Field of view 240x240 mm. Brain.
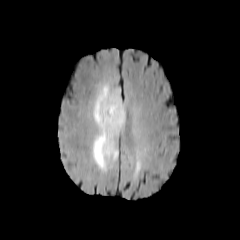
FLAIR magnetic resonance.
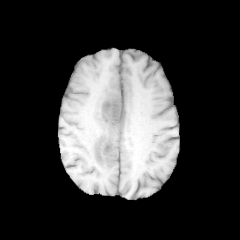
T1-weighted MR.
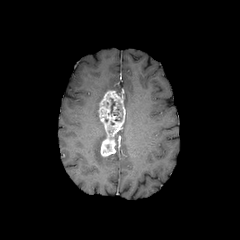
Same slice, post-contrast T1-weighted MR image.
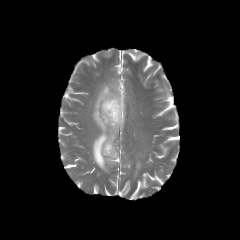
T2-weighted MR.
Findings:
- non-enhancing tumor core: 107,98,121,116
- enhancing tumor: 98,91,125,156
- edema: 93,84,119,172